FLAIR MR image.
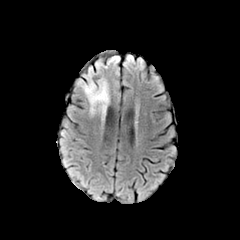
T1-weighted MR.
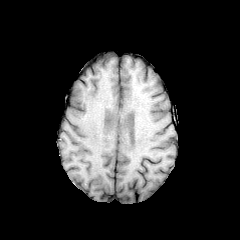
Post-contrast T1-weighted MRI.
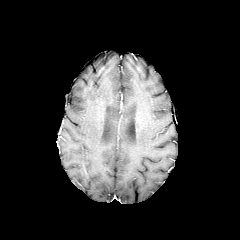
T2-weighted magnetic resonance.
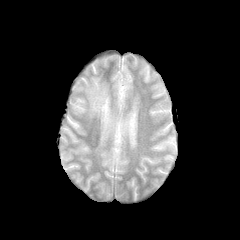
Head
Findings:
* edema: (78, 68, 110, 121)